Pelvis. Slice 70 of 299. CT scan slice.
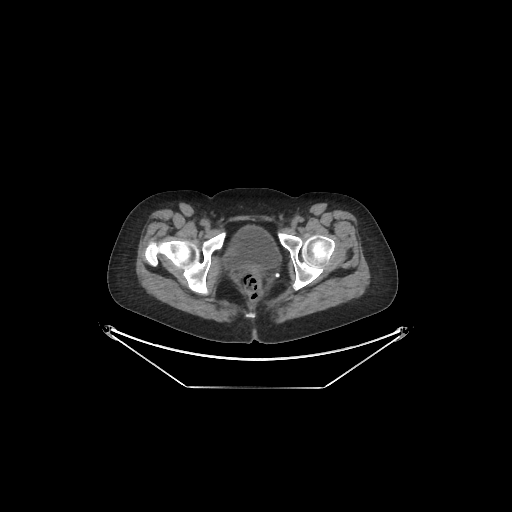 urinary_bladder:
  - <box>221,225,281,270</box>